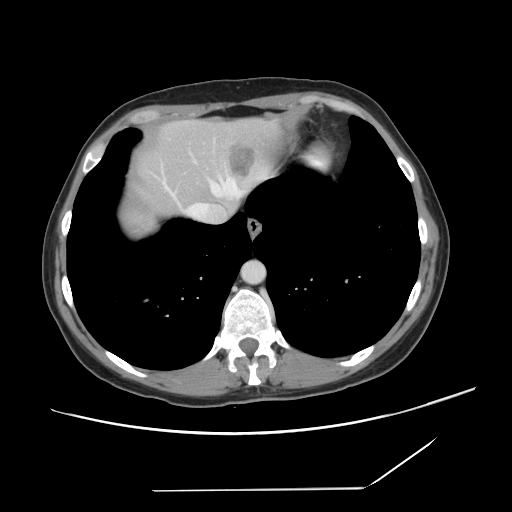 Abdomen | CT scan slice
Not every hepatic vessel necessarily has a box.
Annotated regions:
- liver tumor: 231:147:256:177
- hepatic vessel: 155:176:157:177, 162:167:162:172, 190:152:191:155, 160:174:175:199, 245:179:247:181, 193:158:195:162, 256:175:266:181, 210:173:242:198